Slice 33/52 | Field of view 362x362 mm | Abdomen | CT 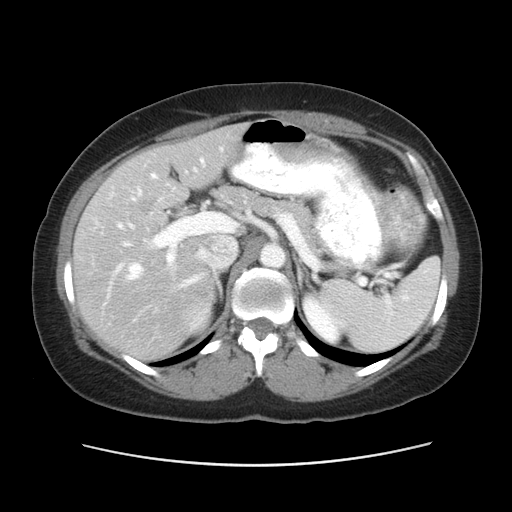
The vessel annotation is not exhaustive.
Liver tumor = {"x1": 137, "y1": 197, "x2": 155, "y2": 217}.
Hepatic vessel = {"x1": 151, "y1": 174, "x2": 156, "y2": 177}, {"x1": 129, "y1": 224, "x2": 133, "y2": 228}, {"x1": 220, "y1": 148, "x2": 222, "y2": 150}, {"x1": 197, "y1": 249, "x2": 202, "y2": 257}, {"x1": 194, "y1": 168, "x2": 196, "y2": 171}, {"x1": 200, "y1": 159, "x2": 204, "y2": 165}, {"x1": 113, "y1": 263, "x2": 123, "y2": 274}, {"x1": 167, "y1": 244, "x2": 175, "y2": 263}, {"x1": 124, "y1": 243, "x2": 128, "y2": 245}, {"x1": 128, "y1": 263, "x2": 140, "y2": 279}, {"x1": 132, "y1": 198, "x2": 135, "y2": 200}, {"x1": 138, "y1": 190, "x2": 141, "y2": 194}.